FLAIR MRI.
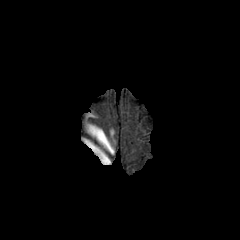
T1-weighted magnetic resonance.
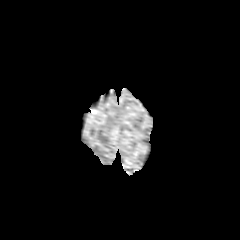
Post-contrast T1-weighted MR.
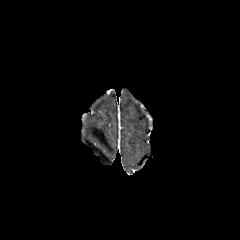
T2-weighted MR image.
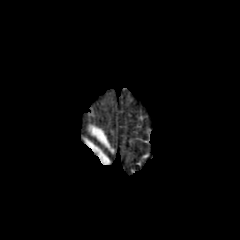
Head
Findings:
* edema: 88:125:114:154, 83:139:110:164